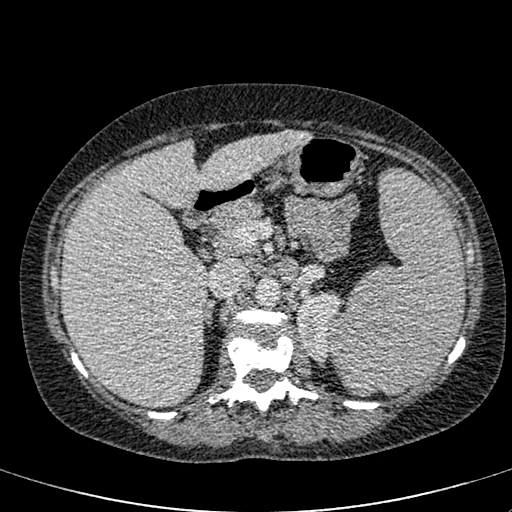
512x512 px, CT image
The kidney appears at region(297, 293, 340, 362). The liver is at region(62, 132, 310, 406).